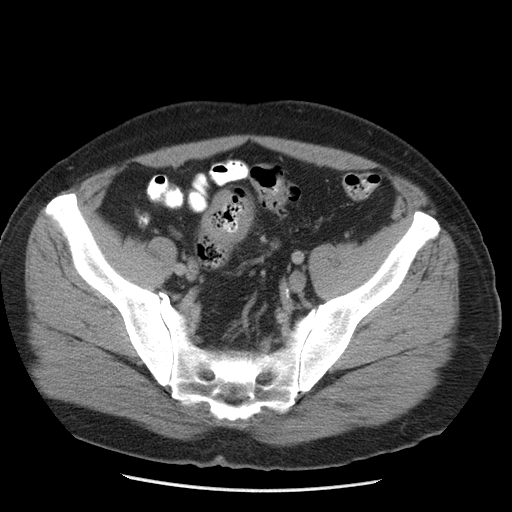

CT image
colon tumor: l=201, t=190, r=252, b=247